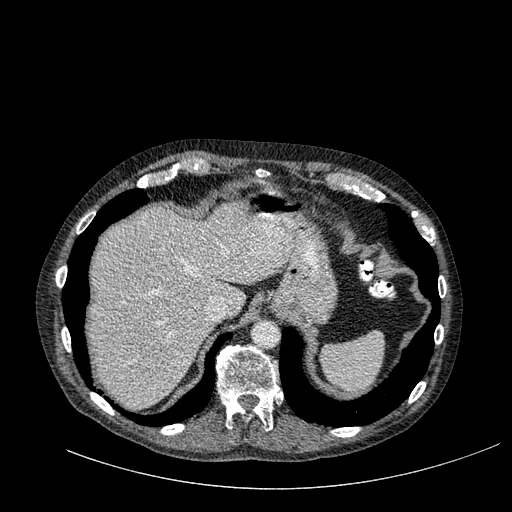

CT. liver: (x1=90, y1=201, x2=290, y2=407)